Image width 383 mm. Slice index 280. CT scan slice. 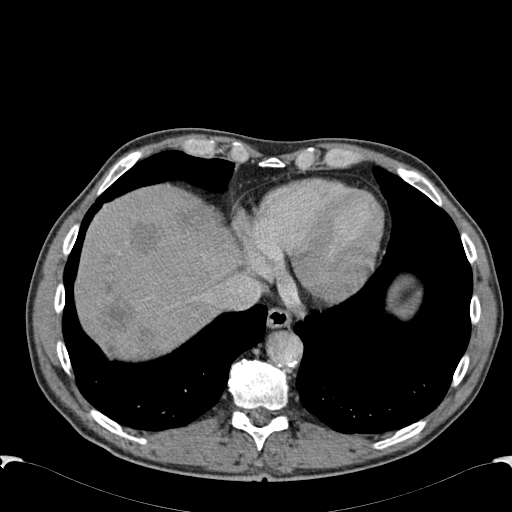
Liver = 75, 184, 240, 357.
Focal liver lesion = 104, 279, 115, 290; 132, 222, 158, 249; 105, 299, 131, 327; 177, 211, 197, 228.